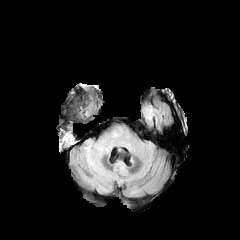
FLAIR MRI.
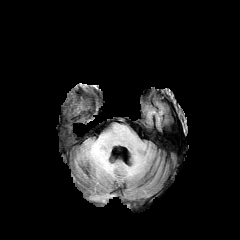
T1-weighted MR image of the same slice.
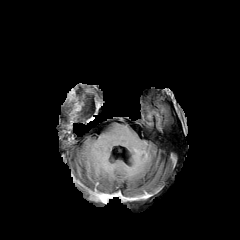
Post-contrast T1-weighted MR.
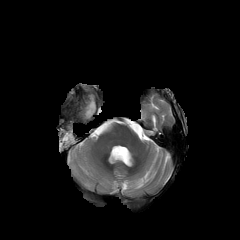
Same slice, T2-weighted magnetic resonance.
{
  "non-enhancing_tumor_core": [
    {"x1": 64, "y1": 131, "x2": 75, "y2": 144}
  ],
  "edema": [
    {"x1": 84, "y1": 146, "x2": 98, "y2": 172}
  ]
}